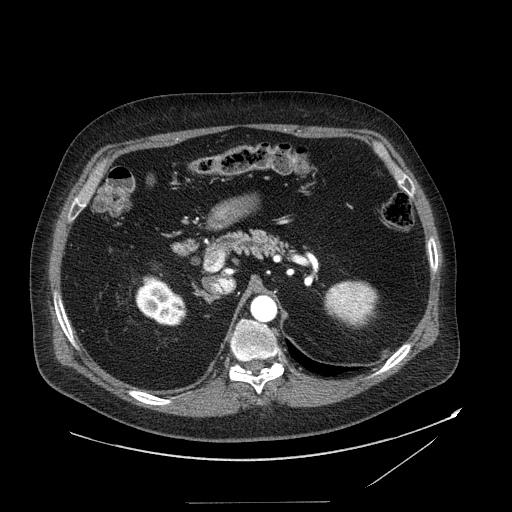

Computed tomography. The pancreas appears at 212:229:298:259.